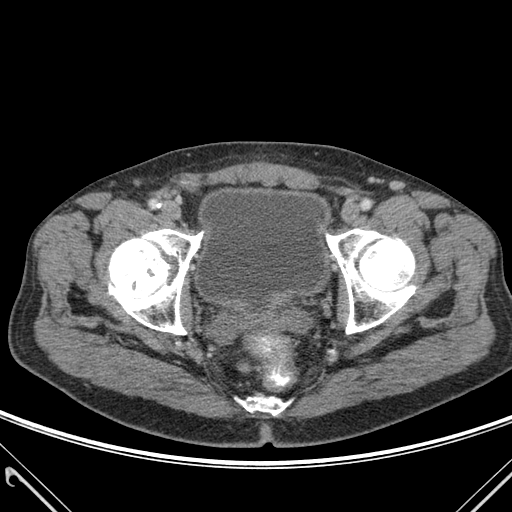 CT slice | Lower abdomen
Segmented structures:
* bone: (238,397,288,415), (326,229,415,333), (108,229,203,334)
* urinary bladder: (197,192,327,312)